512x512 px. CT slice. Abdomen.

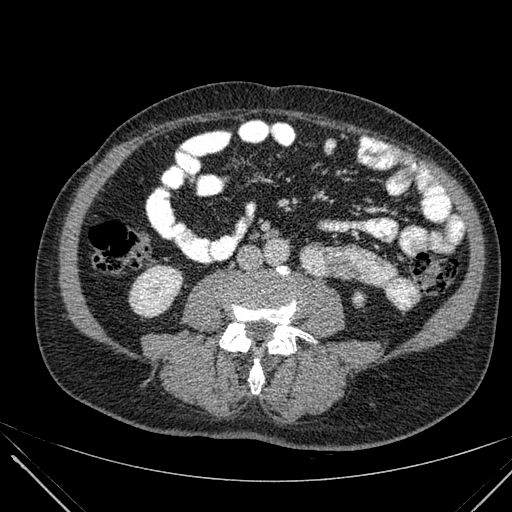 * kidney: (130,266,181,316), (354,293,362,302)